CT image | Slice 32 of 47
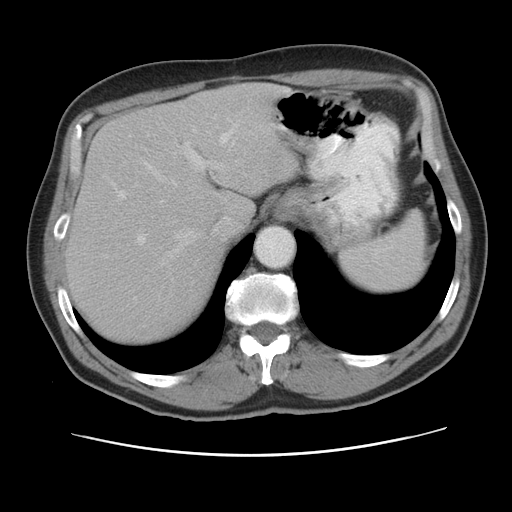
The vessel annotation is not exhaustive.
Hepatic vessel — left=143, top=162, right=161, bottom=180; left=183, top=141, right=210, bottom=170; left=137, top=234, right=144, bottom=243; left=103, top=175, right=124, bottom=197; left=200, top=197, right=201, bottom=198; left=226, top=217, right=228, bottom=218; left=128, top=135, right=130, bottom=136; left=123, top=161, right=125, bottom=163; left=171, top=180, right=175, bottom=185.